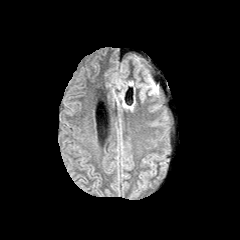
FLAIR MRI.
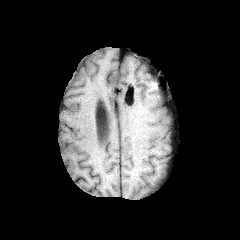
Same slice, T1-weighted MRI.
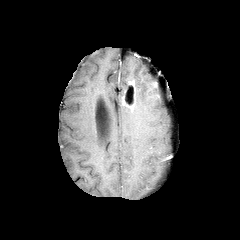
Post-contrast T1-weighted MR.
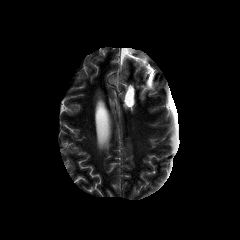
T2-weighted MR of the same slice.
Head
Edema = bbox(136, 69, 157, 98).